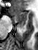 Medial temporal lobe; MR; 38x50 px
{"anterior_hippocampus": ["box=[12, 12, 27, 24]"], "posterior_hippocampus": ["box=[18, 25, 24, 28]"]}